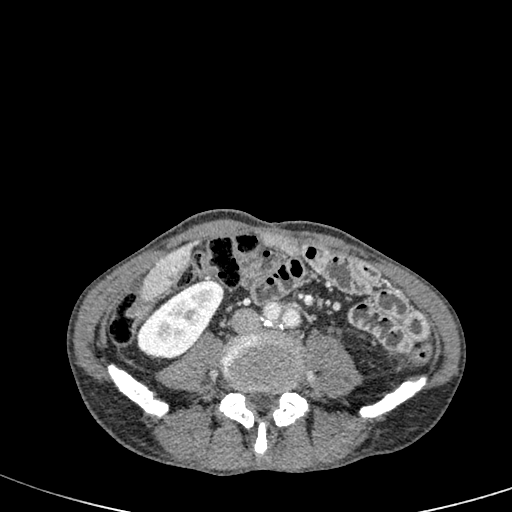

512x512 | CT slice
The liver is located at 142:240:200:300. The kidney is bounded by 138:281:222:357.